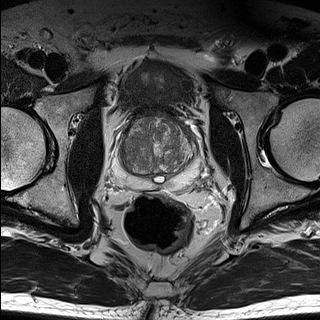
T2-weighted MR image.
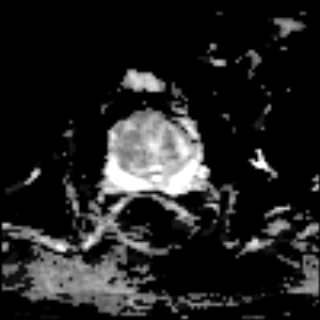
ADC magnetic resonance of the same slice.
Pelvis
Segmented structures:
• prostate peripheral zone: <bbox>113, 139, 198, 188</bbox>
• prostate transition zone: <bbox>122, 118, 198, 175</bbox>